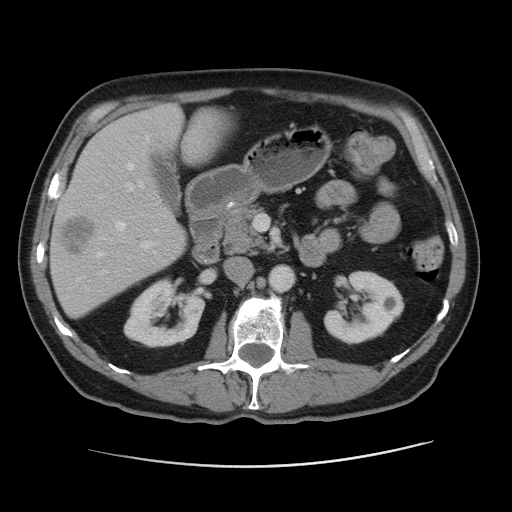
Computed tomography
{
  "hepatic_lesion": [
    "(59, 215, 93, 255)"
  ],
  "liver": [
    "(49, 107, 221, 313)"
  ],
  "kidney": [
    "(324, 271, 403, 344)",
    "(126, 281, 202, 345)"
  ]
}